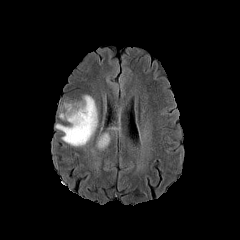
FLAIR MRI.
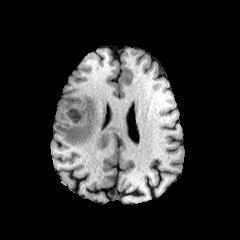
T1-weighted magnetic resonance.
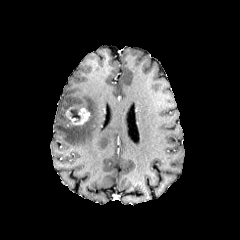
Post-contrast T1-weighted MR.
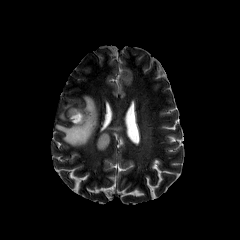
T2-weighted MRI of the same slice.
Edema at x1=97 y1=133 x2=109 y2=149, x1=55 y1=94 x2=97 y2=146.
Non-enhancing tumor core at x1=70 y1=108 x2=80 y2=121.
Enhancing tumor at x1=65 y1=99 x2=90 y2=125.